Slice index 19, Computed tomography, Field of view 437 mm wide, 4.00 mm slice spacing

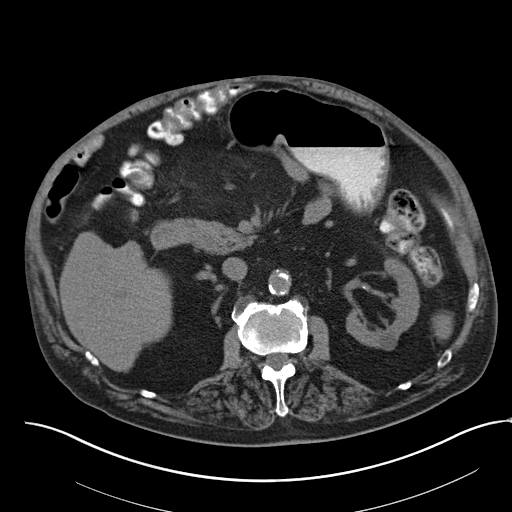 {"spleen": ["[434, 314, 451, 337]"]}